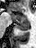
MRI slice

• posterior hippocampus: box=[17, 22, 28, 30]
• anterior hippocampus: box=[8, 10, 28, 21]